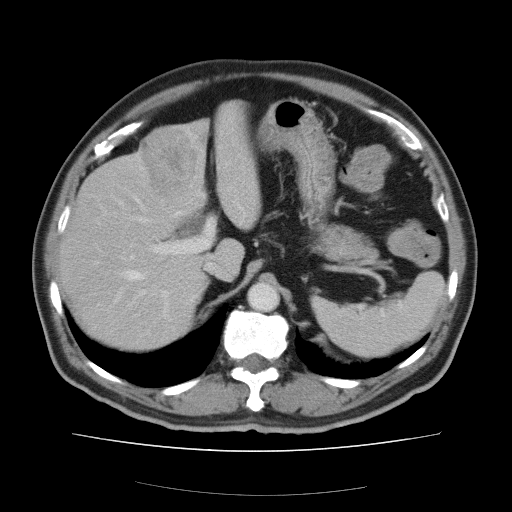 CT image, 512x512
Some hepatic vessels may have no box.
7 hepatic vessel regions appear at 126:271:142:278, 147:220:213:255, 151:285:156:287, 174:211:179:216, 140:218:144:220, 130:256:132:258, 115:292:119:300. The liver tumor is located at 141:132:195:188.